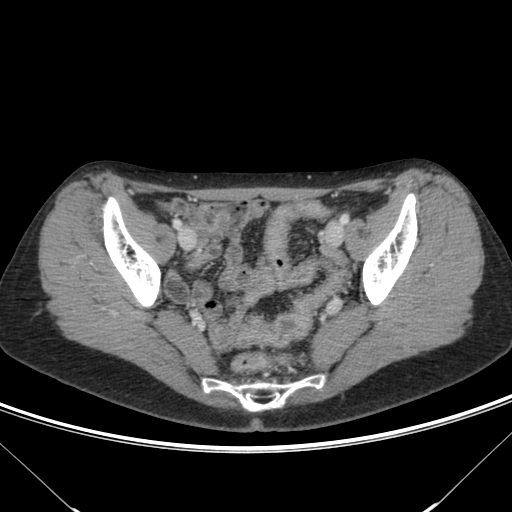 CT slice. 512x512. Colon tumor — bbox=[238, 300, 312, 347].